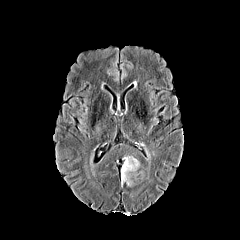
FLAIR MR.
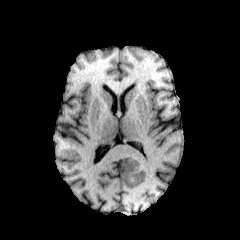
T1-weighted MRI.
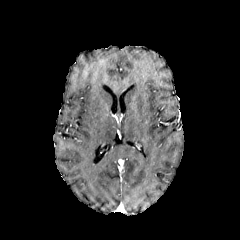
Post-contrast T1-weighted MRI.
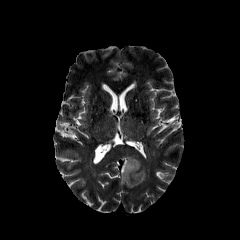
T2-weighted MRI.
240x240 px
<segmentation>
  <edema>[121,156,139,185]</edema>
</segmentation>